Field of view 387x387 mm, CT scan slice, 512x512 px
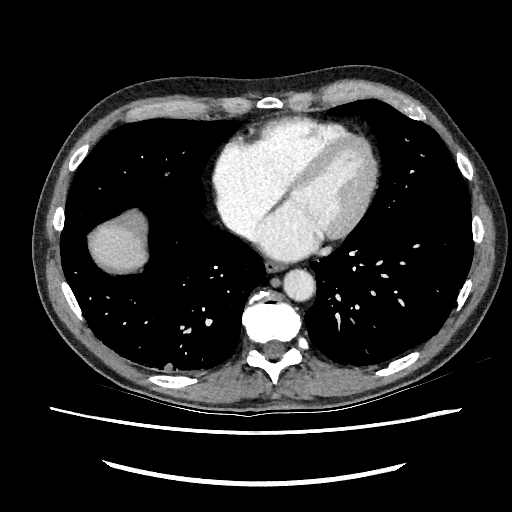
The liver is bounded by (x1=90, y1=222, x2=146, y2=269).